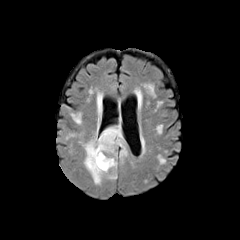
FLAIR magnetic resonance.
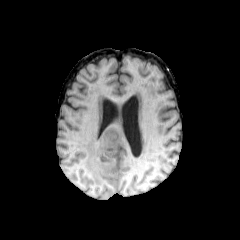
Same slice, T1-weighted MRI.
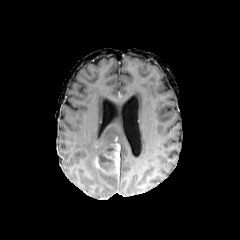
Post-contrast T1-weighted MR of the same slice.
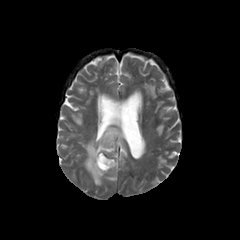
Same slice, T2-weighted MR image.
240x240 px
Enhancing tumor — <box>93,143,120,177</box>.
Edema — <box>79,103,128,184</box>.
Non-enhancing tumor core — <box>97,141,120,171</box>.